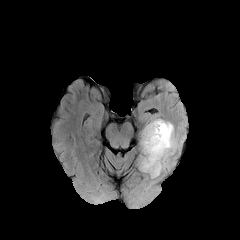
FLAIR MR.
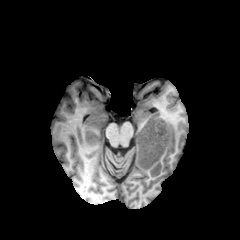
T1-weighted magnetic resonance of the same slice.
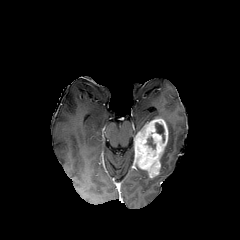
Same slice, post-contrast T1-weighted MR image.
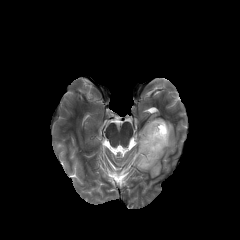
T2-weighted MR image.
Image size 240x240. Head.
The edema appears at 160, 121, 177, 162. The enhancing tumor is bounded by 134, 119, 168, 177. 2 non-enhancing tumor core regions are bounded by 147, 137, 155, 148; 155, 123, 164, 142.